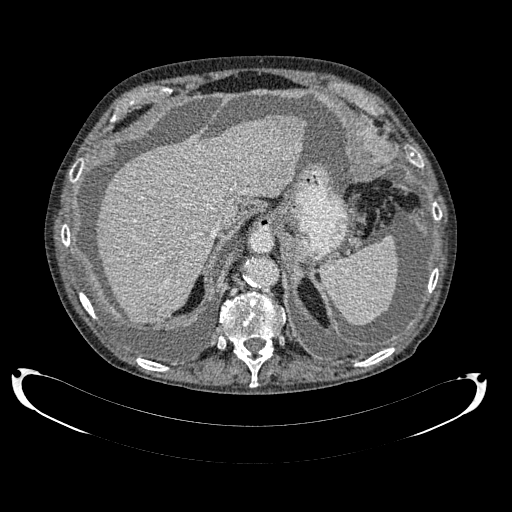

CT slice
2 liver lesion regions are bounded by left=147, top=306, right=155, bottom=315; left=283, top=124, right=301, bottom=146. The liver is at left=96, top=114, right=306, bottom=322.